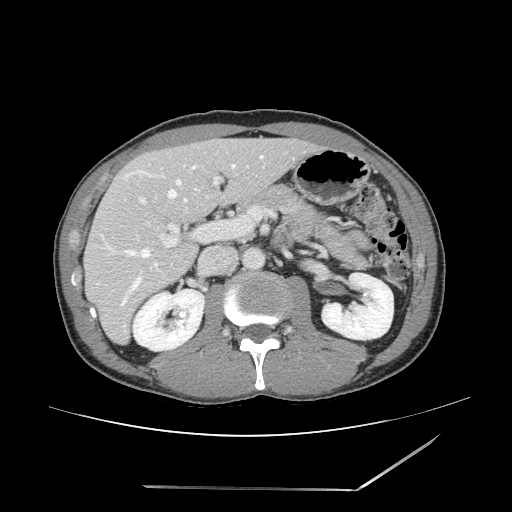

Abdomen | CT | Image size 512x512
Pancreas — (left=239, top=185, right=367, bottom=267).